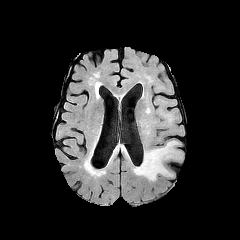
FLAIR MR image.
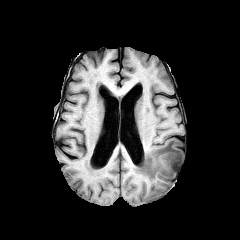
Same slice, T1-weighted magnetic resonance.
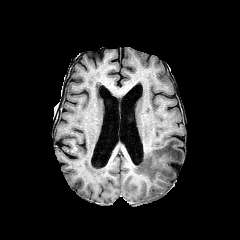
Same slice, post-contrast T1-weighted magnetic resonance.
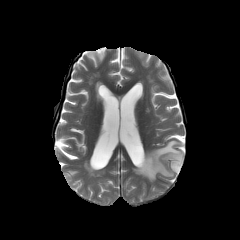
T2-weighted MR.
Brain.
Edema — (x1=132, y1=141, x2=181, y2=180).